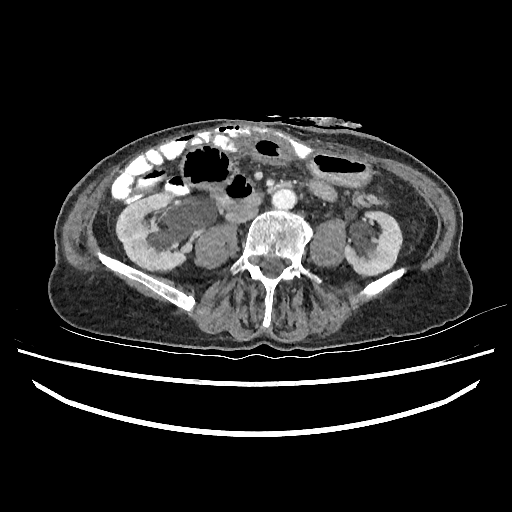
Abdomen | Computed tomography

Annotated regions:
* kidney: [116, 195, 191, 269], [345, 212, 401, 274]